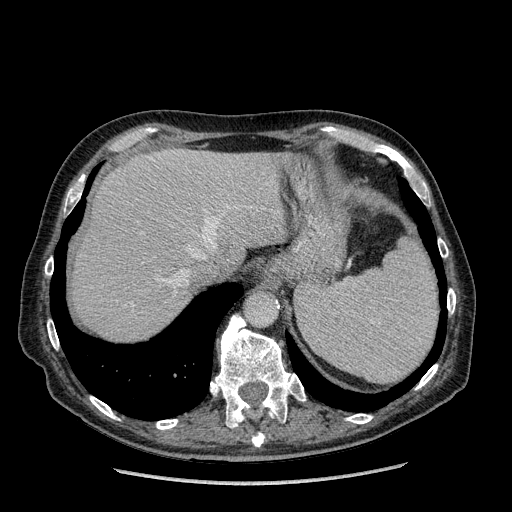
512x512 px. CT slice. liver:
  - [72,149,285,341]